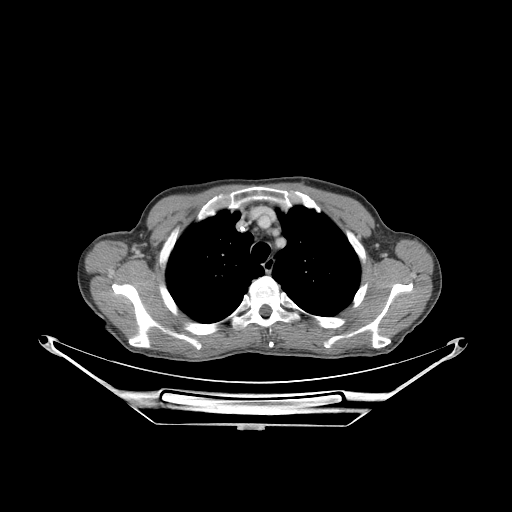
CT scan slice | Chest | 512x512
Lung at x1=272, y1=205, x2=361, y2=316; x1=165, y1=209, x2=263, y2=323.
Bone at x1=295, y1=192, x2=319, y2=211; x1=201, y1=196, x2=220, y2=217; x1=173, y1=333, x2=199, y2=348; x1=160, y1=286, x2=176, y2=313; x1=229, y1=276, x2=303, y2=334; x1=112, y1=284, x2=154, y2=347; x1=314, y1=316, x2=344, y2=327; x1=185, y1=323, x2=216, y2=334; x1=354, y1=284, x2=367, y2=306; x1=325, y1=283, x2=412, y2=347; x1=355, y1=244, x2=363, y2=258; x1=229, y1=187, x2=290, y2=207.